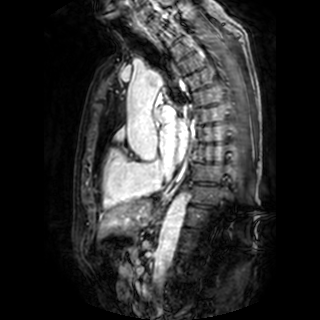 Magnetic resonance
<segmentation>
  <left_atrium><box>160,121,187,163</box></left_atrium>
</segmentation>